Slice index 63, Brain, 240x240
FLAIR MRI.
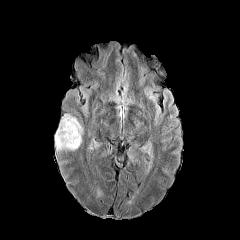
T1-weighted magnetic resonance.
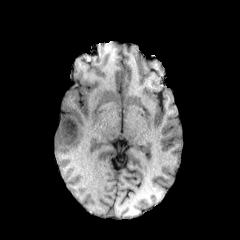
Post-contrast T1-weighted MRI.
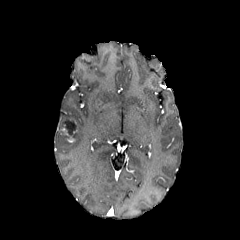
T2-weighted magnetic resonance.
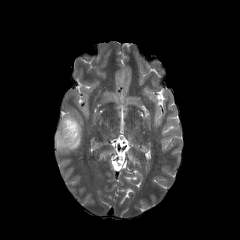
<segmentation>
  <non-enhancing_tumor_core>(61,118,78,139)</non-enhancing_tumor_core>
  <edema>(55,114,82,151), (81,91,90,105)</edema>
</segmentation>